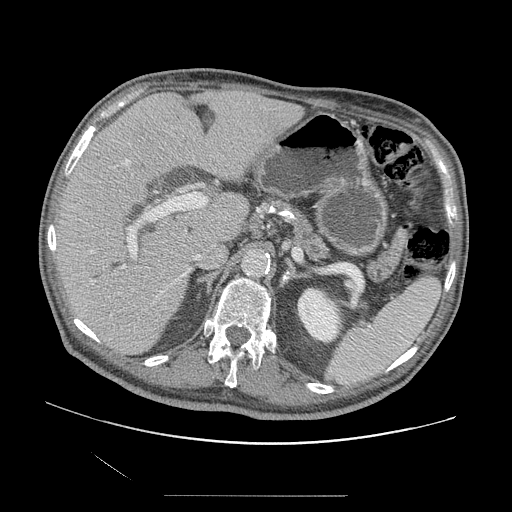

Computed tomography

<segmentation>
  <pancreas>268,197,332,263</pancreas>
</segmentation>